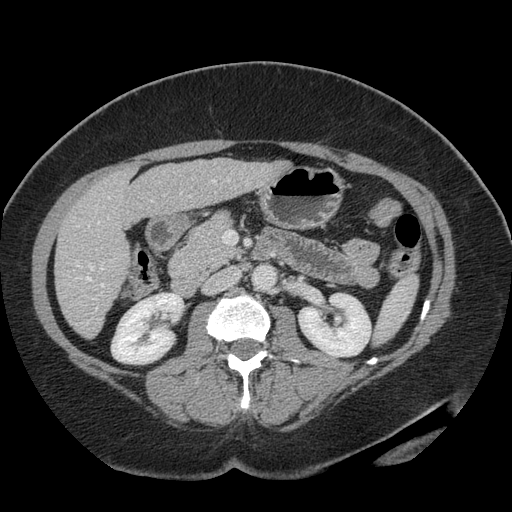

Computed tomography
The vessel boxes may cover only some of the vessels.
7 hepatic vessel regions are located at (x1=213, y1=181, x2=216, y2=183), (x1=89, y1=265, x2=93, y2=269), (x1=101, y1=264, x2=103, y2=269), (x1=101, y1=284, x2=104, y2=286), (x1=98, y1=222, x2=100, y2=224), (x1=228, y1=179, x2=229, y2=181), (x1=86, y1=277, x2=91, y2=281).